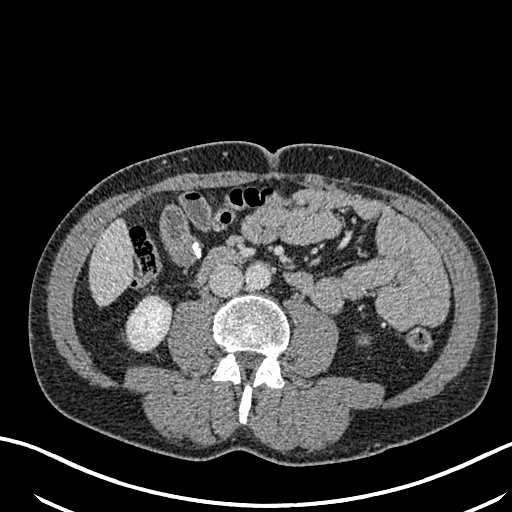
Computed tomography.

The liver is located at [90,220,132,305]. The kidney is bounded by [127,297,171,350].